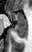
MRI slice | Medial temporal lobe | 32x52 px
The posterior hippocampus appears at box=[14, 23, 26, 37]. The anterior hippocampus lies within box=[6, 10, 26, 22].